Slice 560/654; Computed tomography; Abdomen
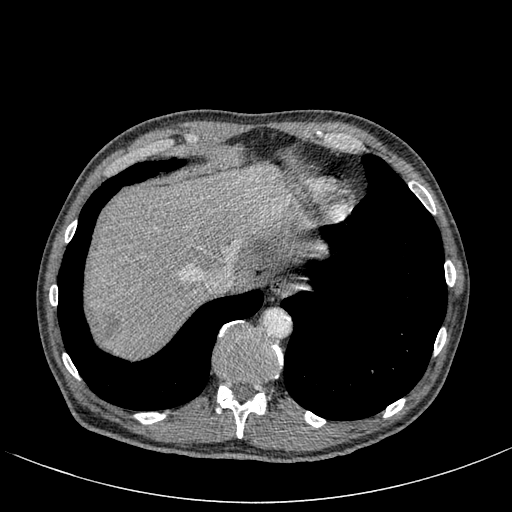

liver: {"x1": 87, "y1": 166, "x2": 326, "y2": 357} | hepatic lesion: {"x1": 88, "y1": 312, "x2": 120, "y2": 344}, {"x1": 282, "y1": 205, "x2": 300, "y2": 223}